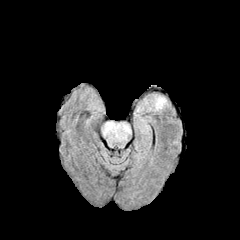
FLAIR MR image.
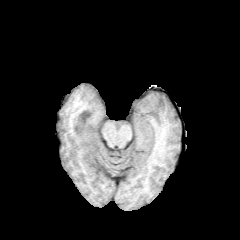
Same slice, T1-weighted MRI.
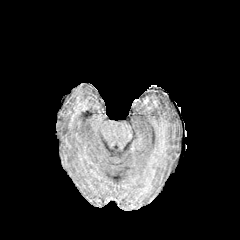
Same slice, post-contrast T1-weighted MR image.
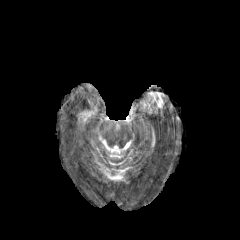
Same slice, T2-weighted MR.
240x240
edema:
  - l=149, t=94, r=166, b=111
  - l=141, t=100, r=151, b=111